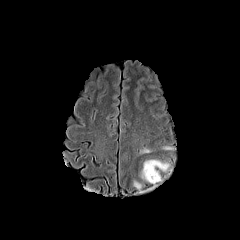
FLAIR magnetic resonance.
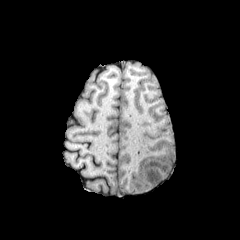
Same slice, T1-weighted MR image.
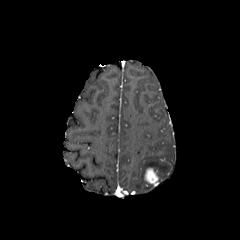
Same slice, post-contrast T1-weighted MR.
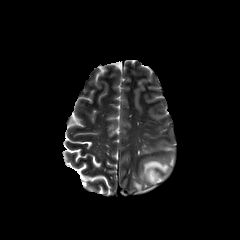
T2-weighted magnetic resonance of the same slice.
Brain | 240x240
The enhancing tumor is bounded by (143, 166, 158, 184). The edema lies within (143, 160, 168, 170).